CT image | Liver 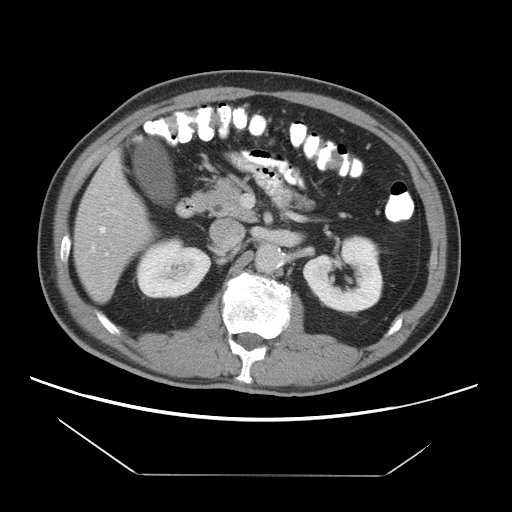
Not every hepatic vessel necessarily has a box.
7 hepatic vessel regions are bounded by 106:254:108:255, 90:242:95:251, 110:197:112:200, 100:226:105:232, 99:207:122:216, 112:163:117:180, 96:291:99:292.